FLAIR MRI.
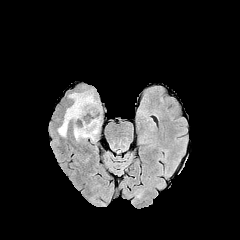
T1-weighted MR image.
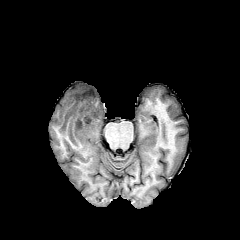
Post-contrast T1-weighted magnetic resonance.
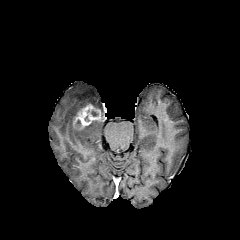
T2-weighted MRI.
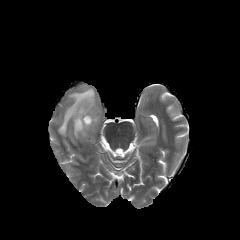
Head
2 edema regions are located at l=58, t=89, r=96, b=136; l=74, t=120, r=99, b=141. The enhancing tumor is at l=74, t=104, r=101, b=127.